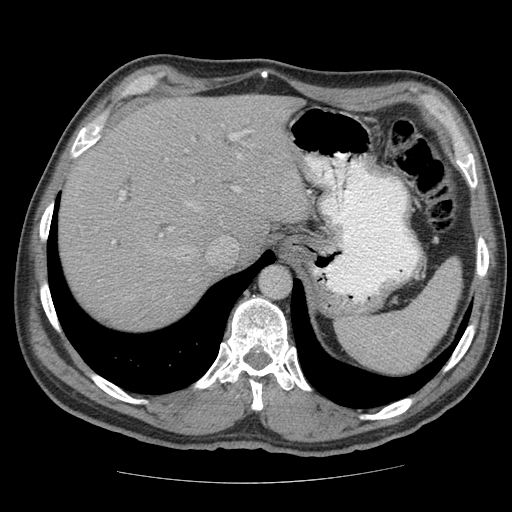
CT image
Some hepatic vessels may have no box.
Findings:
- hepatic vessel: <box>118,192,124,200</box>, <box>171,246,194,259</box>, <box>229,130,250,140</box>, <box>191,178,192,179</box>, <box>232,186,238,190</box>, <box>160,234,161,236</box>, <box>186,202,200,209</box>, <box>207,237,236,263</box>